240x240 px. Head. Field of view 240x240 mm. Slice index 101.
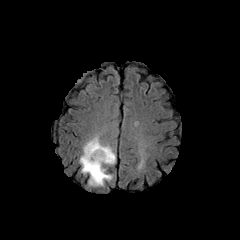
FLAIR MRI.
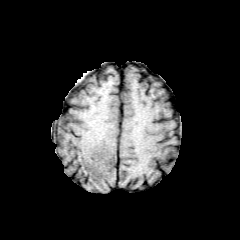
T1-weighted MR image.
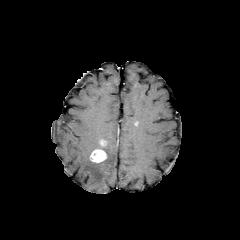
Post-contrast T1-weighted magnetic resonance.
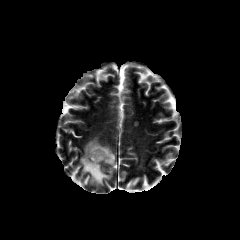
T2-weighted MR image.
Edema = <bbox>79, 135, 116, 187</bbox>.
Enhancing tumor = <bbox>89, 141, 107, 163</bbox>.